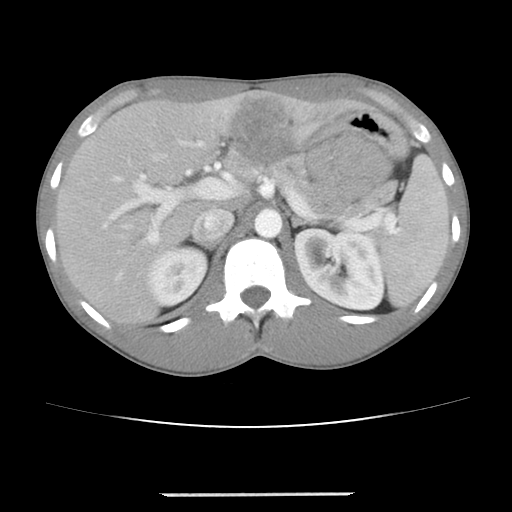
CT image, 512x512 px, Liver
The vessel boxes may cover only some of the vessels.
Hepatic vessel at 185 142 203 146, 111 163 230 244, 187 169 191 173.
Liver tumor at 218 98 294 166.